FLAIR MRI.
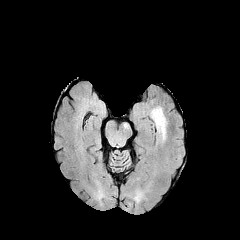
T1-weighted MR.
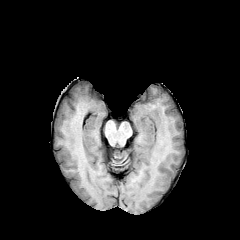
Post-contrast T1-weighted MR.
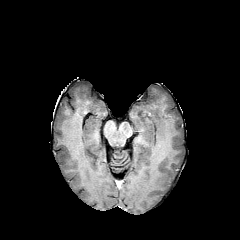
T2-weighted MR image.
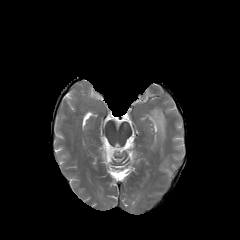
240x240 px; Brain
The edema lies within {"x1": 146, "y1": 106, "x2": 166, "y2": 144}.